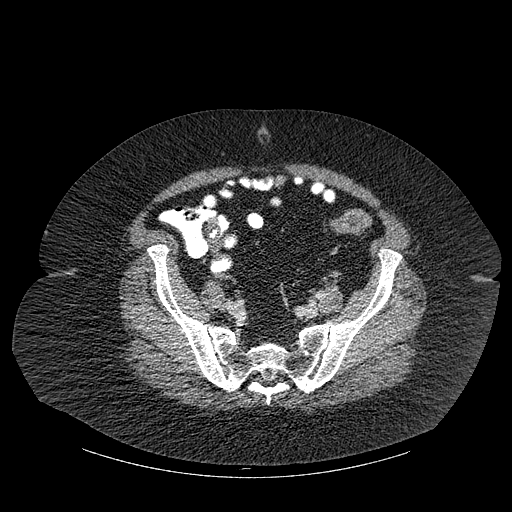 CT image
The bone appears at 147,244,401,404.